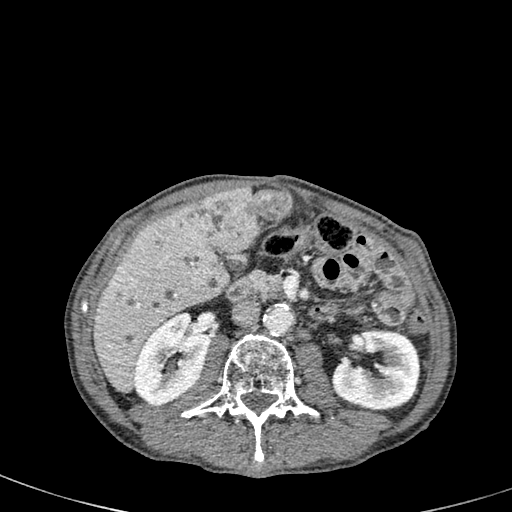

CT scan slice
Segmented structures:
• liver: rect(93, 204, 228, 392)
• kidney: rect(133, 313, 212, 405); rect(333, 331, 418, 408)
• focal liver lesion: rect(191, 188, 291, 251); rect(110, 288, 122, 299)